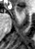 Hippocampus. MR. 35x49 px. The anterior hippocampus is bounded by (left=16, top=6, right=22, bottom=13).